CT slice | 512x512 | Slice index 374

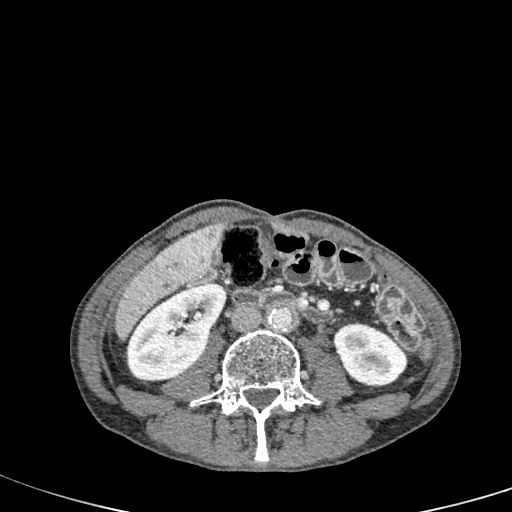
liver:
  - 116,222,223,341
kidney:
  - 334,324,406,384
  - 127,282,225,379